512x512. Slice index 73. Field of view 477 mm wide, 3.00 mm slice spacing. Abdomen. CT scan slice.

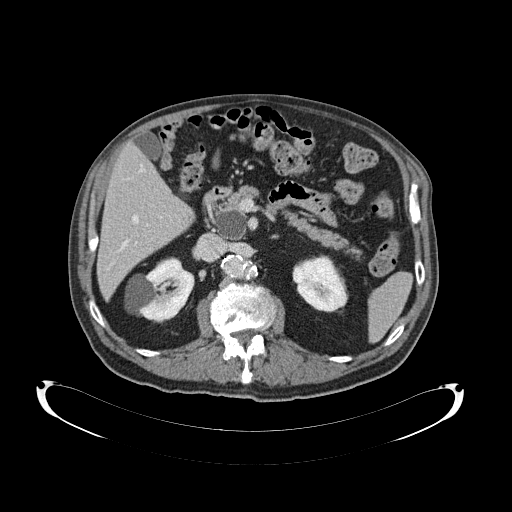
pancreas: (213,185,266,240), (269,204,362,260) | pancreatic tumor: (216,210,245,238)